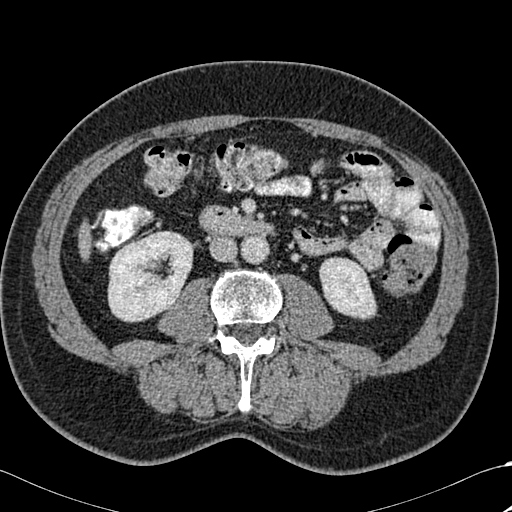
CT scan slice

2 kidney regions appear at bbox=[320, 258, 375, 317]; bbox=[108, 231, 192, 321]. The liver is located at bbox=[79, 235, 89, 248]. 2 bone regions are located at bbox=[211, 270, 281, 329]; bbox=[210, 330, 274, 410].